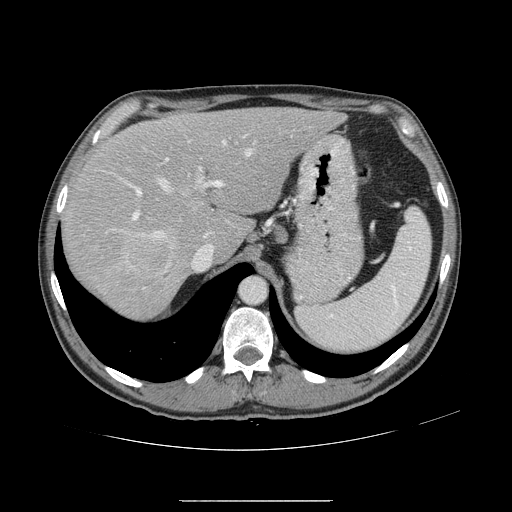 Computed tomography
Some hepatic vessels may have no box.
{"hepatic_vessel": ["l=124, t=182, r=135, b=187", "l=140, t=233, r=147, b=236", "l=166, t=159, r=168, b=160", "l=136, t=188, r=140, b=195", "l=204, t=233, r=209, b=236", "l=113, t=229, r=118, b=230", "l=245, t=149, r=252, b=155", "l=211, t=181, r=223, b=186", "l=198, t=179, r=203, b=184", "l=172, t=245, r=173, b=247", "l=133, t=211, r=138, b=219", "l=199, t=167, r=201, b=169", "l=158, t=178, r=169, b=189", "l=223, t=140, r=225, b=144", "l=149, t=231, r=165, b=239"], "liver_tumor": ["l=131, t=242, r=167, b=270"]}